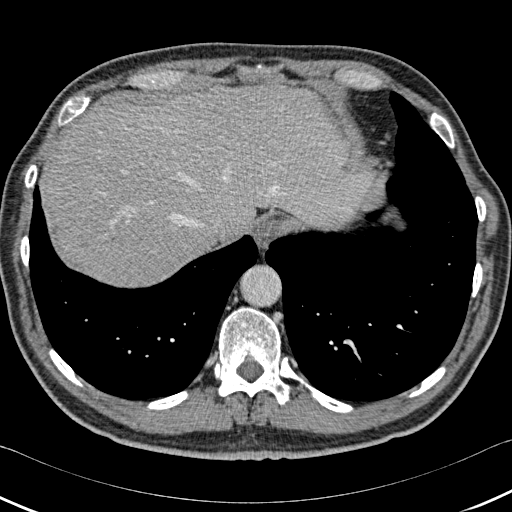

Computed tomography
Lung: 29 185 260 400, 265 91 478 404.
Liver: 40 85 372 286.
Liver lesion: 79 238 90 246.
Bone: 472 263 482 296, 20 236 29 266, 430 113 454 147, 475 196 485 221, 25 165 36 187, 147 391 187 409, 49 349 82 386, 409 367 445 397, 64 97 88 123, 214 308 352 412, 60 100 74 115.